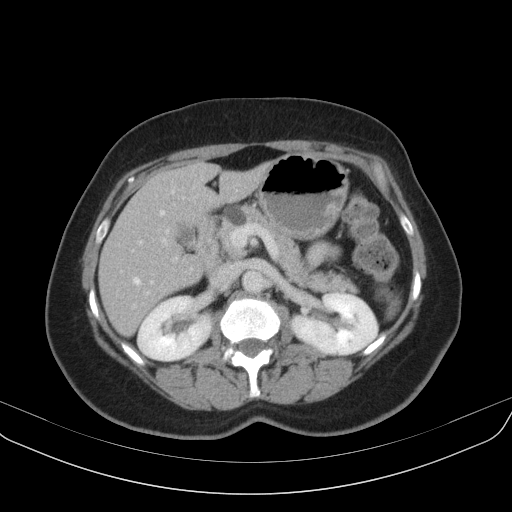 CT slice
The pancreatic tumor lies within 224,205,245,224. The pancreas is bounded by 214,203,358,293.